Image size 512x512; Computed tomography; Abdomen; Slice index 305
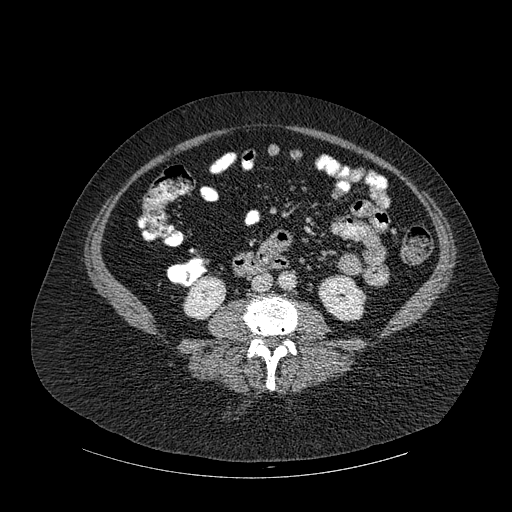
2 kidney regions appear at rect(184, 276, 225, 318); rect(319, 276, 364, 320). The bone appears at rect(244, 297, 297, 389).